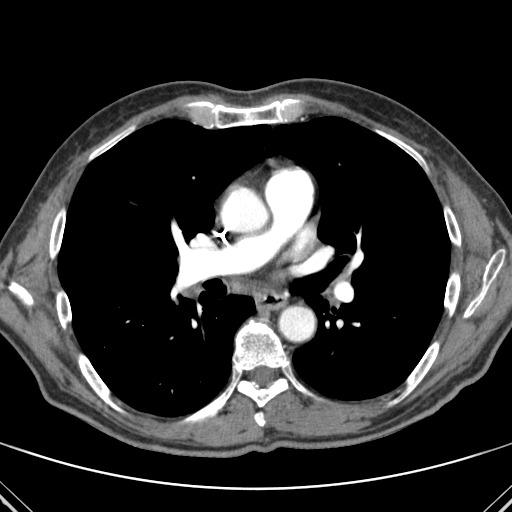 Computed tomography
Lung at [58,116,450,416].
Bone at [78,354,121,411], [182,320,312,422], [49,209,65,258], [403,342,438,395], [171,282,183,297], [377,130,423,161], [56,292,71,328], [444,273,460,315], [444,207,460,245], [9,282,33,305], [464,255,502,317], [189,99,298,127], [254,412,265,425], [89,129,131,159].